Slice index 32; CT image

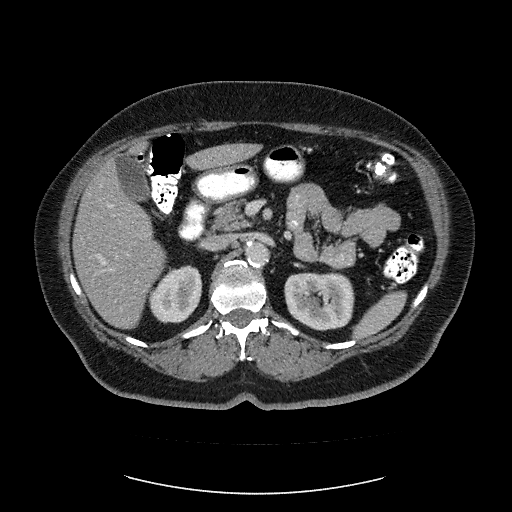 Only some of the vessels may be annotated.
Hepatic vessel = box=[109, 204, 112, 207]; box=[98, 255, 105, 263]; box=[95, 271, 99, 273]; box=[109, 268, 114, 270]; box=[116, 256, 117, 257].